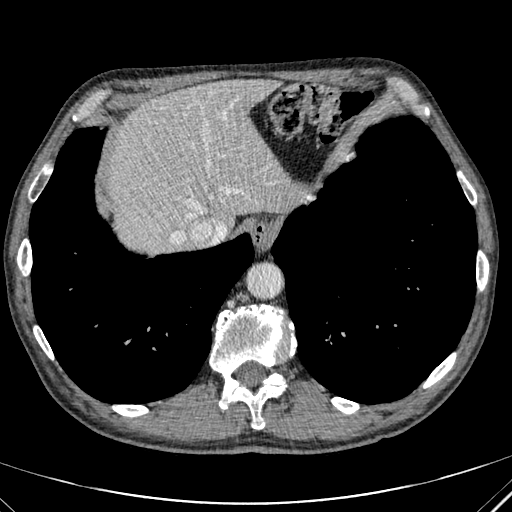
CT slice. Image size 512x512. Liver.

• liver: (108, 79, 290, 251)